CT slice | Abdomen

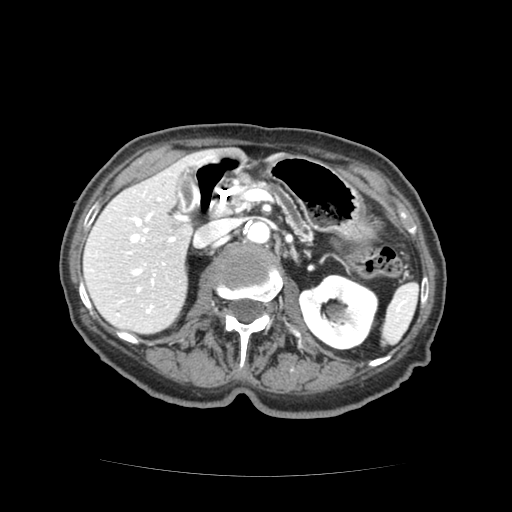
2 pancreas regions are located at (x1=212, y1=191, x2=247, y2=218), (x1=247, y1=181, x2=313, y2=242).